FLAIR MR.
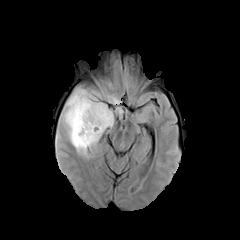
T1-weighted magnetic resonance.
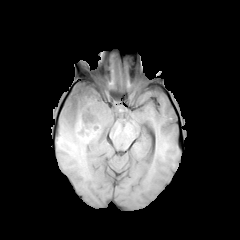
Post-contrast T1-weighted MR image.
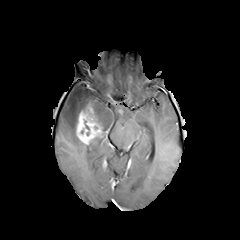
T2-weighted magnetic resonance.
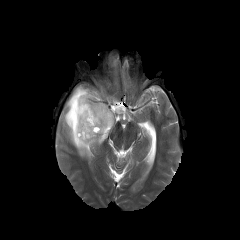
* edema: <bbox>114, 107, 123, 118</bbox>, <bbox>107, 94, 121, 104</bbox>, <bbox>55, 131, 62, 160</bbox>, <bbox>58, 86, 114, 157</bbox>
* enhancing tumor: <bbox>76, 107, 103, 144</bbox>